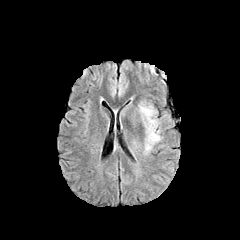
FLAIR magnetic resonance.
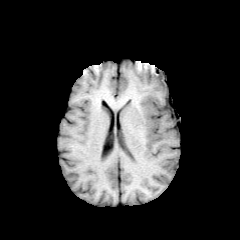
Same slice, T1-weighted magnetic resonance.
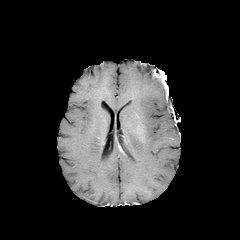
Post-contrast T1-weighted magnetic resonance.
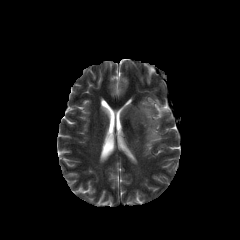
T2-weighted MR image.
Head. 240x240.
The edema is at {"x1": 138, "y1": 102, "x2": 162, "y2": 154}.